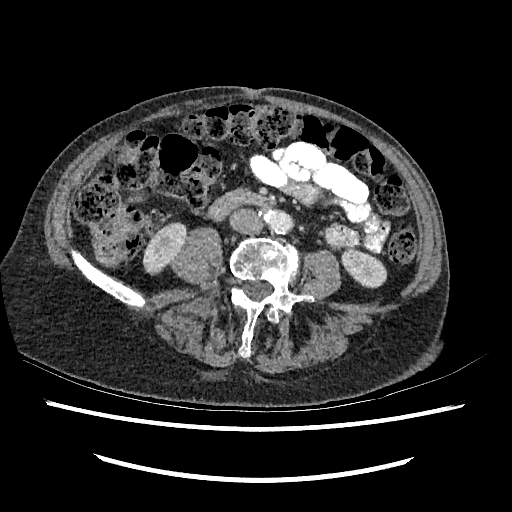 CT; Abdomen
Annotated regions:
- kidney: bbox=[141, 224, 189, 270]; bbox=[342, 250, 386, 286]